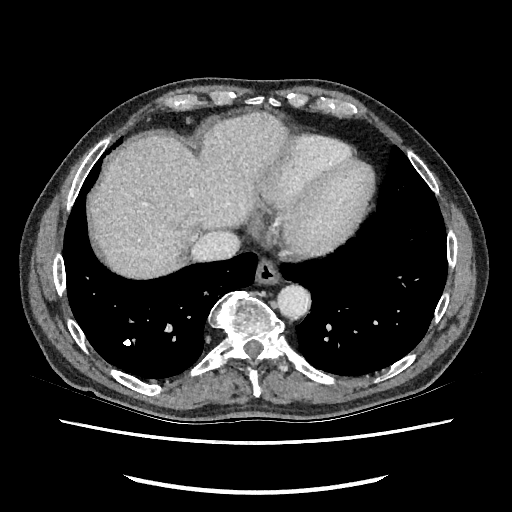

512x512 | CT slice
The liver is located at rect(92, 114, 284, 277).